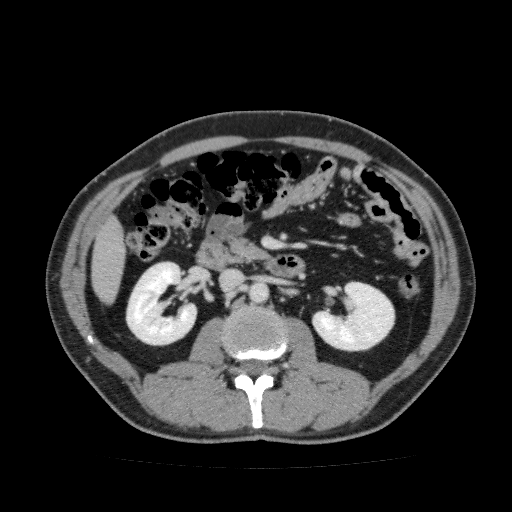 CT. kidney: l=313, t=282, r=394, b=350; l=126, t=262, r=196, b=344 | liver: l=90, t=215, r=125, b=303